Brain; 240x240 px
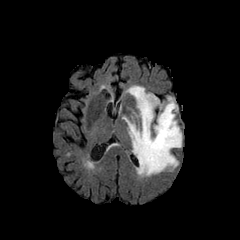
FLAIR MR.
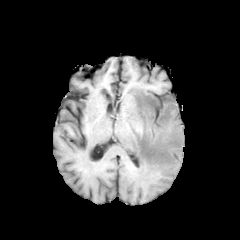
T1-weighted magnetic resonance of the same slice.
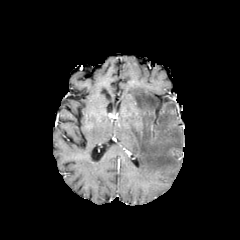
Post-contrast T1-weighted magnetic resonance.
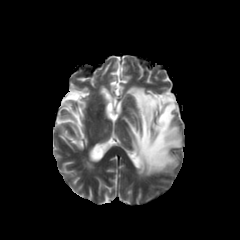
Same slice, T2-weighted MRI.
Findings:
* edema: 122,85,182,176